512x512. Computed tomography. 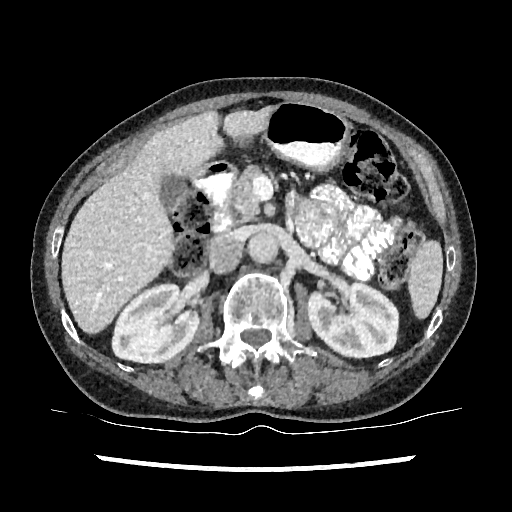 {"liver": ["x1=224, y1=110, x2=269, y2=136", "x1=63, y1=111, x2=220, y2=332"], "kidney": ["x1=309, y1=284, x2=397, y2=356", "x1=110, y1=285, x2=198, y2=362"]}